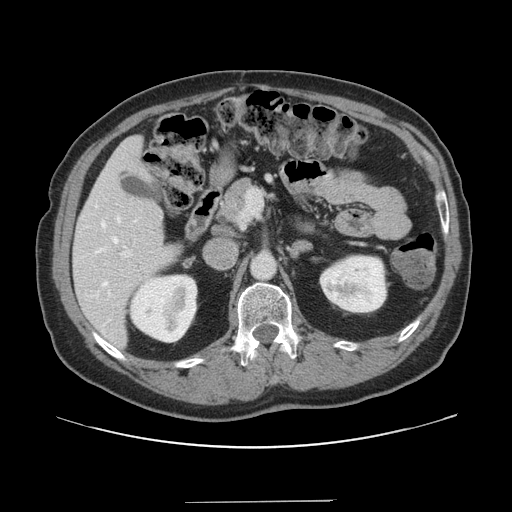 CT slice. 512x512 px.

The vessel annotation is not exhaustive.
{
  "hepatic_vessel": [
    "101 221 105 227",
    "121 246 131 257",
    "117 216 119 222",
    "102 281 107 285",
    "241 191 260 217",
    "112 237 117 243"
  ]
}